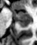
MRI slice. Medial temporal lobe. Segmented structures:
- posterior hippocampus: (x1=17, y1=20, x2=30, y2=27)
- anterior hippocampus: (x1=12, y1=11, x2=30, y2=19)